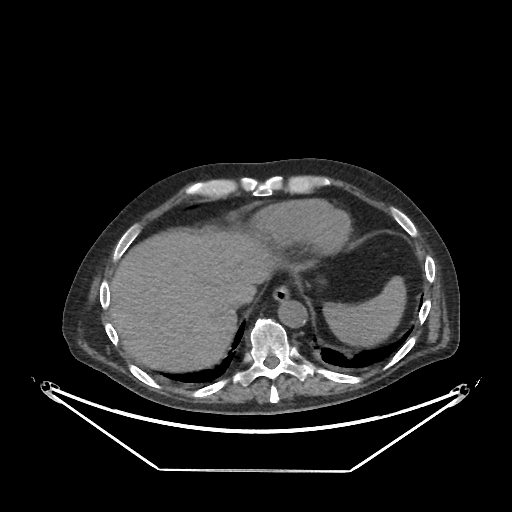

CT slice.

Liver: box=[105, 227, 280, 371].